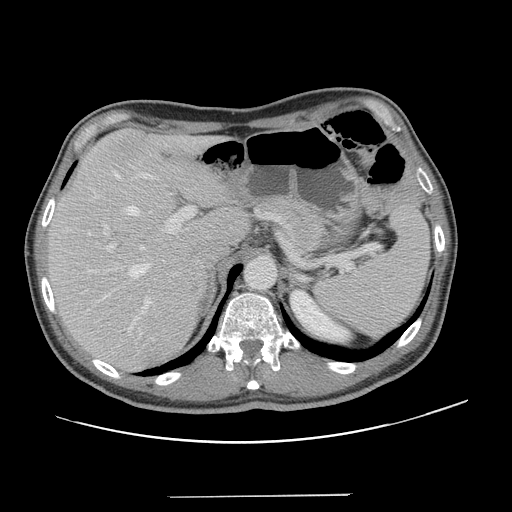
Abdomen. CT scan slice. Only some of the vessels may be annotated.
The liver tumor appears at [x1=189, y1=285, x2=200, y2=295]. The principal 15 hepatic vessel regions (of 16) are located at [x1=129, y1=264, x2=149, y2=278], [x1=138, y1=173, x2=151, y2=177], [x1=101, y1=293, x2=109, y2=299], [x1=126, y1=206, x2=138, y2=215], [x1=140, y1=245, x2=143, y2=249], [x1=88, y1=231, x2=90, y2=235], [x1=128, y1=316, x2=139, y2=334], [x1=131, y1=178, x2=133, y2=179], [x1=139, y1=334, x2=140, y2=336], [x1=141, y1=297, x2=152, y2=313], [x1=166, y1=206, x2=194, y2=232], [x1=103, y1=225, x2=108, y2=234], [x1=106, y1=244, x2=115, y2=250], [x1=138, y1=329, x2=139, y2=331], [x1=113, y1=171, x2=119, y2=177].